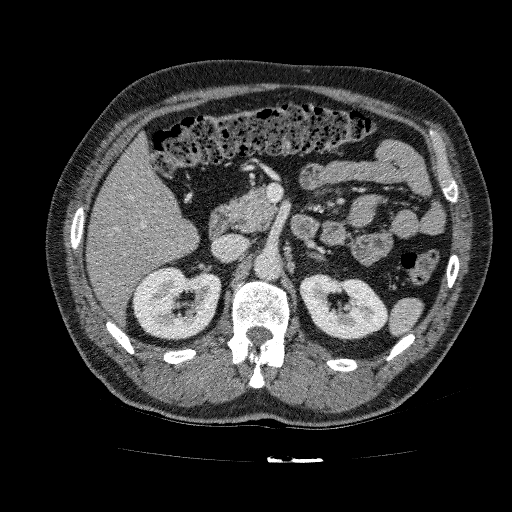

Abdomen. CT slice.
liver:
  - box=[86, 133, 199, 325]
kidney:
  - box=[300, 275, 387, 338]
  - box=[133, 268, 220, 338]